240x240 px. Field of view 240 mm wide, 1.00 mm slice spacing. Slice index 131.
FLAIR MRI.
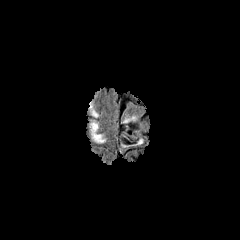
T1-weighted MR image.
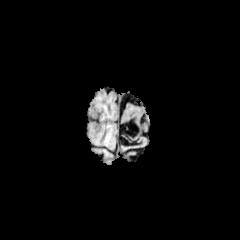
Post-contrast T1-weighted MR image.
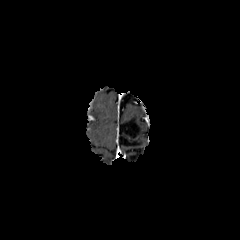
T2-weighted MR.
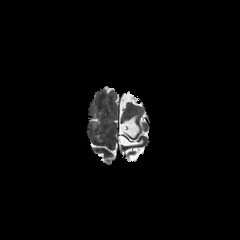
Edema: bounding box {"x1": 90, "y1": 120, "x2": 106, "y2": 142}.